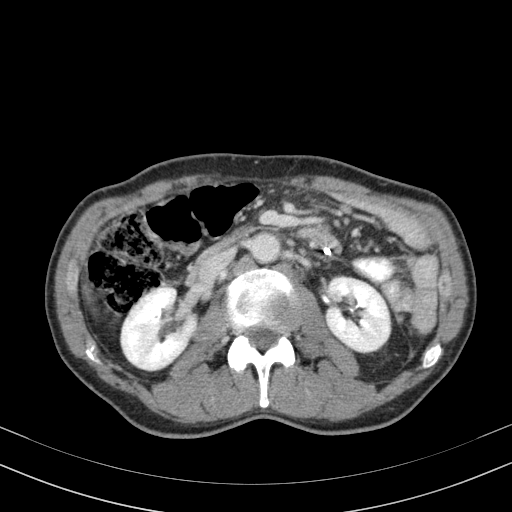 512x512, Computed tomography
kidney:
  - box=[121, 288, 195, 369]
  - box=[327, 278, 389, 351]
liver:
  - box=[83, 280, 92, 302]